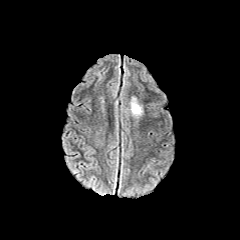
FLAIR MR image.
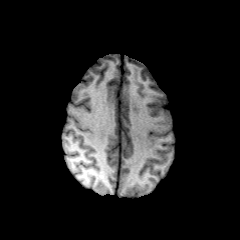
T1-weighted magnetic resonance of the same slice.
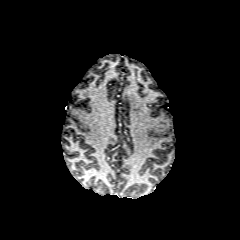
Same slice, post-contrast T1-weighted MR image.
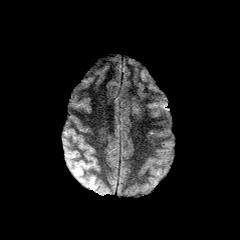
T2-weighted MR image.
{
  "edema": [
    "126, 98, 141, 115"
  ]
}